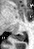 MRI
posterior_hippocampus:
  - x1=12 y1=33 x2=25 y2=40